CT scan slice | 512x512 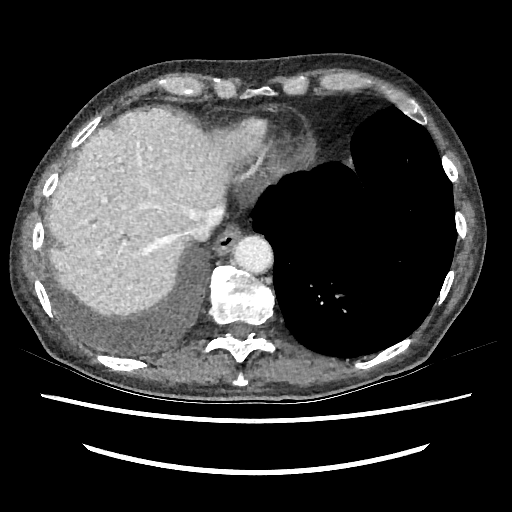 Liver: bounding box x1=46 y1=110 x2=252 y2=313.